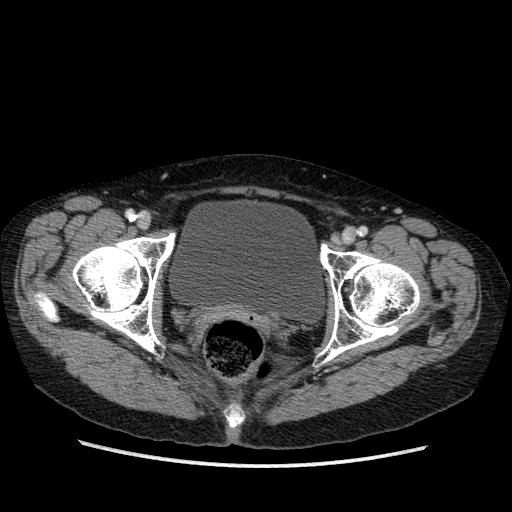
512x512 px. CT slice.

Urinary bladder — [168, 199, 327, 324].